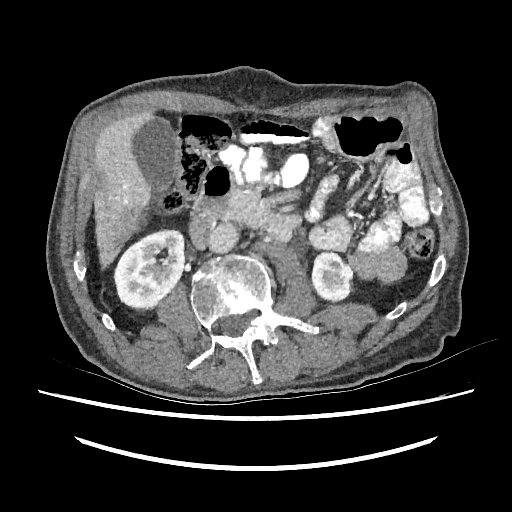
Image size 512x512, CT image
2 liver lesion regions appear at <bbox>96, 172, 108, 190</bbox>, <bbox>111, 204, 140, 249</bbox>. 2 kidney regions appear at <bbox>312, 253, 352, 300</bbox>, <bbox>115, 231, 184, 307</bbox>. The liver appears at <bbox>94, 110, 153, 267</bbox>.